Field of view 240 mm wide, 1.00 mm slice spacing, Slice 69 of 155
FLAIR MR image.
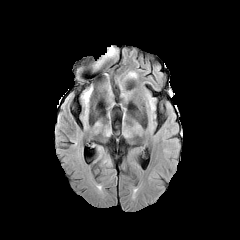
T1-weighted MR image.
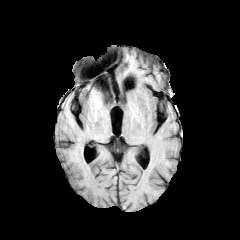
Post-contrast T1-weighted MR image.
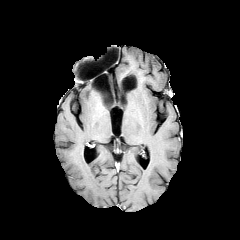
T2-weighted magnetic resonance.
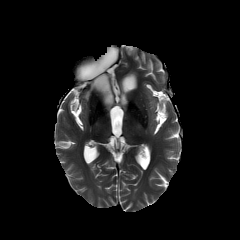
2 edema regions are bounded by x1=107, y1=47, x2=115, y2=55; x1=104, y1=90, x2=113, y2=103.